CT slice. Image width 496 mm.
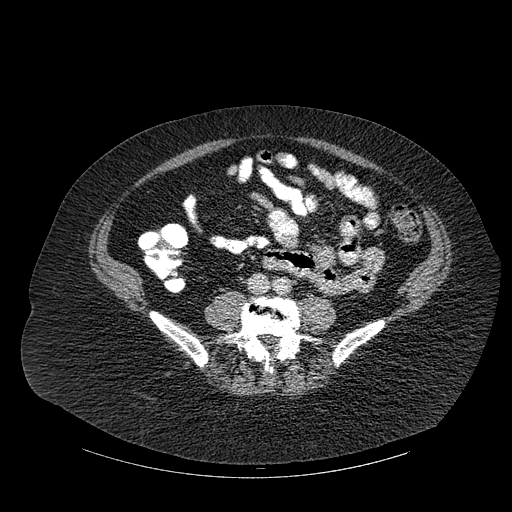
Bone: (x1=333, y1=320, x2=384, y2=366), (x1=150, y1=311, x2=207, y2=366), (x1=227, y1=297, x2=308, y2=374).